MRI, Image size 39x41
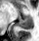

anterior_hippocampus:
  - bbox=[25, 16, 32, 18]
posterior_hippocampus:
  - bbox=[18, 19, 32, 29]